FLAIR MRI.
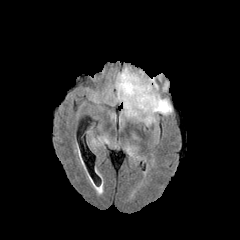
T1-weighted MR image.
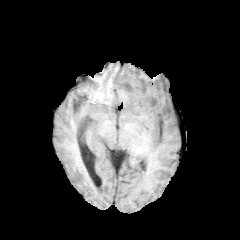
Post-contrast T1-weighted MR.
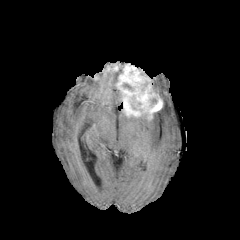
T2-weighted MR image.
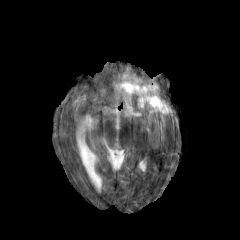
Brain
edema: 106 110 116 121, 111 69 122 88, 119 111 125 124, 97 136 109 144, 101 89 122 105, 131 77 172 130, 90 93 99 103 | enhancing tumor: 115 63 162 121 | non-enhancing tumor core: 123 83 133 90